Liver, Image size 512x512, CT slice
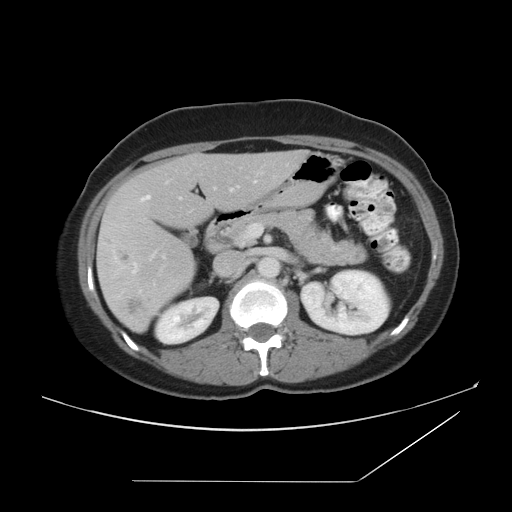

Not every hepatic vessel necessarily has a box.
Annotated regions:
• liver tumor: box=[128, 300, 144, 314]
• hepatic vessel: box=[113, 253, 119, 262]; box=[165, 181, 168, 183]; box=[230, 188, 233, 190]; box=[160, 267, 162, 270]; box=[141, 195, 150, 200]; box=[132, 263, 137, 273]; box=[122, 289, 123, 291]; box=[114, 268, 119, 275]; box=[103, 243, 105, 244]; box=[179, 197, 181, 199]; box=[139, 290, 140, 292]; box=[254, 181, 256, 182]; box=[149, 253, 154, 260]; box=[162, 255, 165, 257]; box=[122, 266, 124, 267]